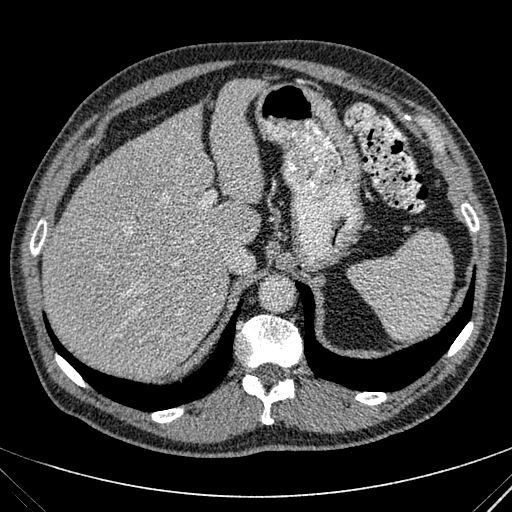
Image size 512x512. Computed tomography.
<segmentation>
  <liver>x1=44, y1=79, x2=267, y2=375</liver>
</segmentation>